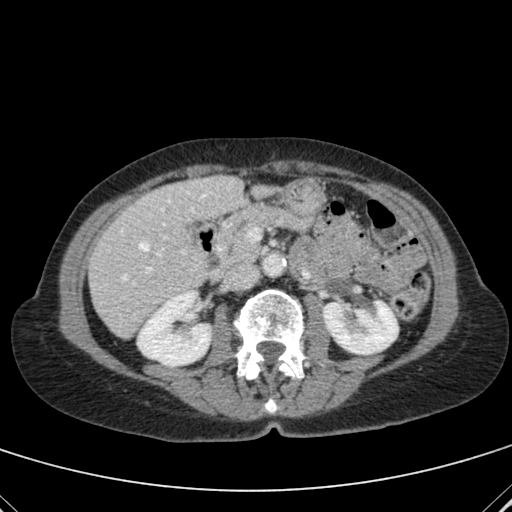 Abdomen, CT image, 512x512 px
kidney: (x1=138, y1=291, x2=210, y2=365), (x1=324, y1=301, x2=397, y2=353) | liver: (x1=255, y1=187, x2=268, y2=195), (x1=89, y1=175, x2=246, y2=335)